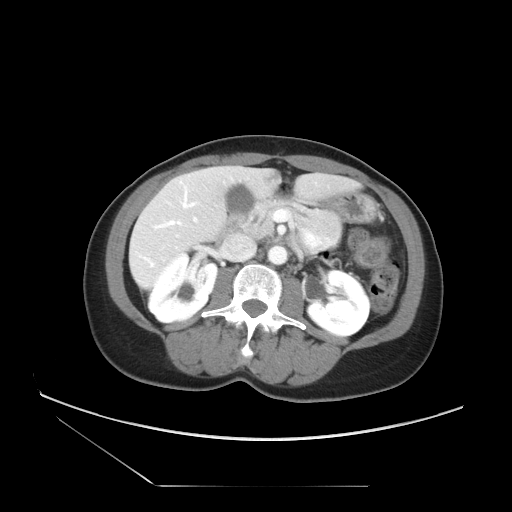

CT image. pancreatic_tumor:
  - [x1=299, y1=210, x2=341, y2=254]
pancreas:
  - [x1=244, y1=198, x2=319, y2=237]